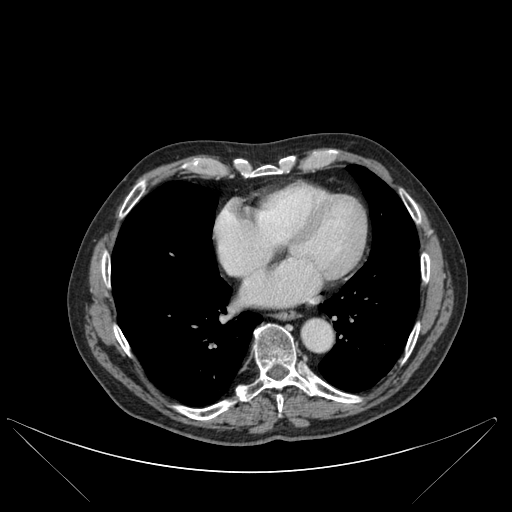 CT. 10 bone regions appear at left=404, top=323, right=419, bottom=360; left=421, top=253, right=430, bottom=281; left=277, top=394, right=282, bottom=411; left=175, top=401, right=234, bottom=420; left=236, top=324, right=360, bottom=403; left=113, top=326, right=129, bottom=354; left=120, top=181, right=145, bottom=216; left=244, top=166, right=282, bottom=177; left=101, top=255, right=110, bottom=286; left=403, top=194, right=420, bottom=222. 2 lung regions appear at left=318, top=165, right=419, bottom=391; left=111, top=181, right=262, bottom=405.